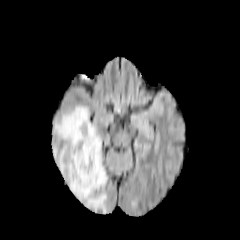
FLAIR MRI.
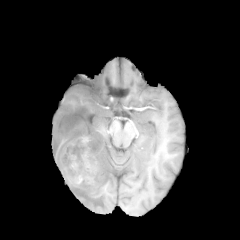
Same slice, T1-weighted MR.
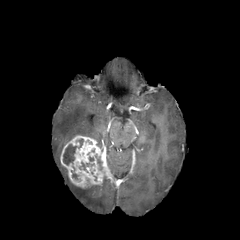
Same slice, post-contrast T1-weighted MR image.
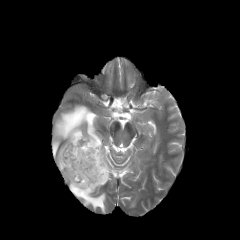
T2-weighted MRI.
non-enhancing tumor core: 62 144 77 165 | edema: 52 104 108 213 | enhancing tumor: 60 135 108 188